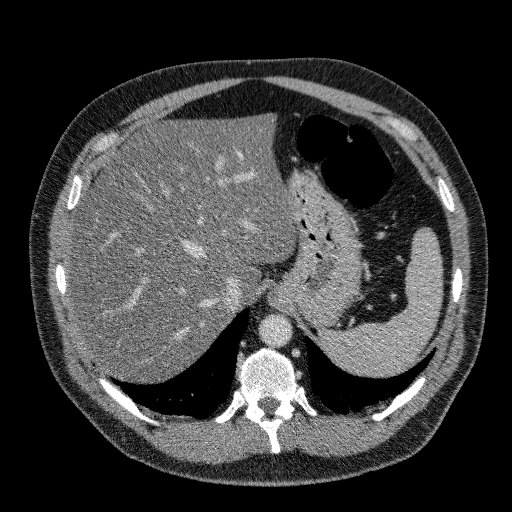

Computed tomography. Image size 512x512.

liver: x1=69 y1=113 x2=295 y2=382